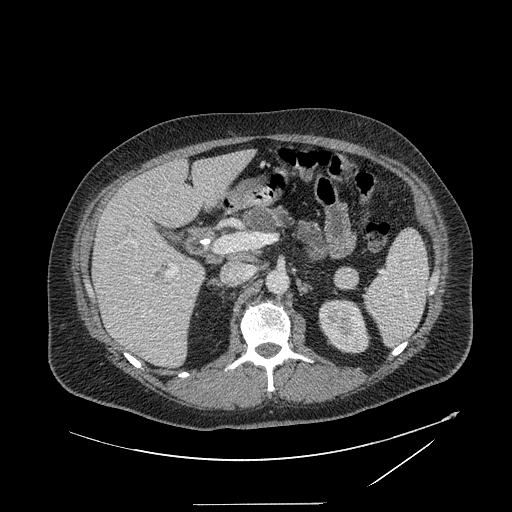 512x512 px. Abdomen. CT scan slice.
<segmentation>
  <pancreas><box>243,207,323,248</box></pancreas>
</segmentation>